CT slice; Field of view 432 mm wide, 1.50 mm slice spacing

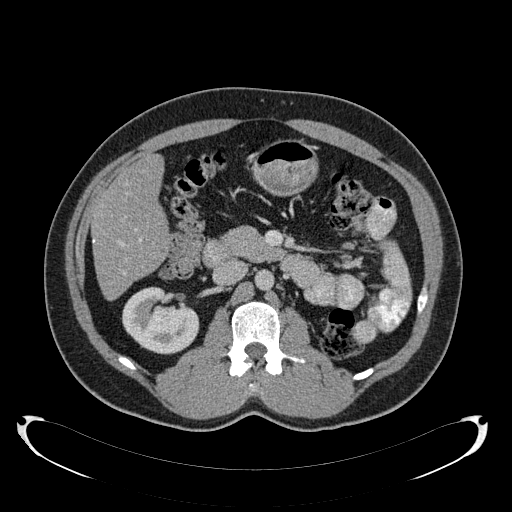

{
  "liver": [
    "[91,155,169,299]"
  ],
  "kidney": [
    "[123,287,198,358]"
  ]
}